Field of view 240x240 mm | Brain
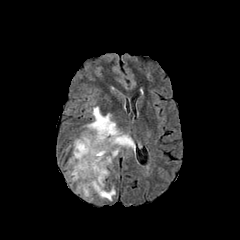
FLAIR MRI.
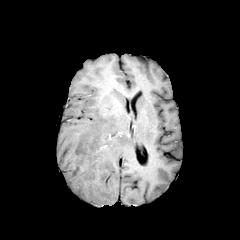
Same slice, T1-weighted MR.
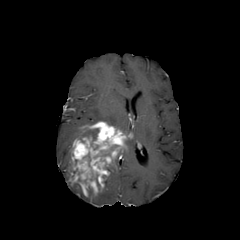
Post-contrast T1-weighted magnetic resonance.
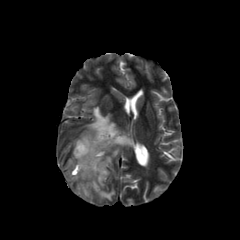
T2-weighted MRI.
The non-enhancing tumor core appears at region(82, 128, 98, 140). The enhancing tumor lies within region(69, 121, 129, 196). 5 edema regions are bounded by region(75, 183, 92, 199); region(126, 136, 135, 155); region(96, 185, 115, 201); region(87, 106, 118, 127); region(67, 158, 71, 178).